Pelvis, 512x512, CT, Slice index 61 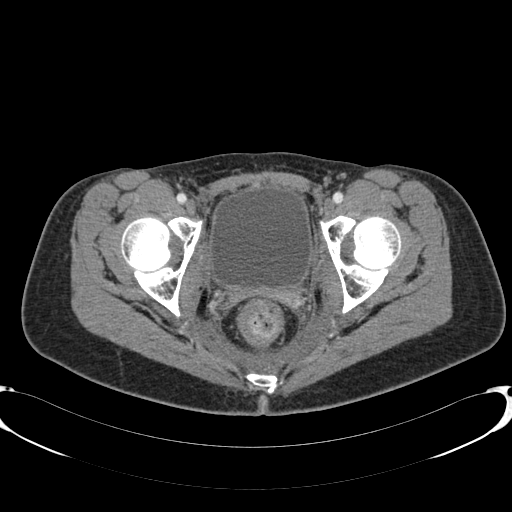

<segmentation>
  <urinary_bladder>x1=211, y1=188, x2=309, y2=286</urinary_bladder>
</segmentation>